512x512 px | Slice 53 of 82 | CT | Field of view 360 mm wide, 2.50 mm slice spacing

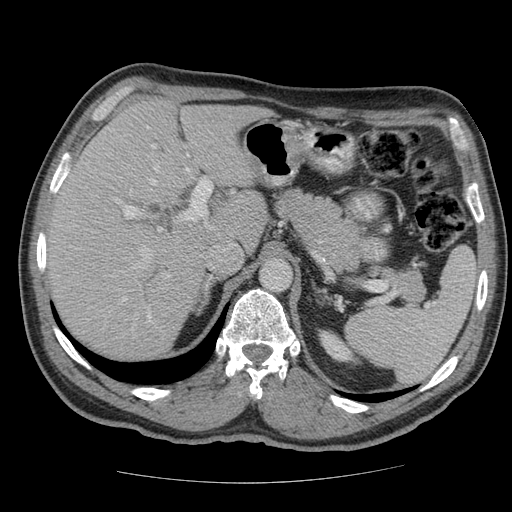
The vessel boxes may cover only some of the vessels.
11 hepatic vessel regions appear at 174,179,210,222; 163,274,167,276; 137,247,150,267; 158,227,161,230; 123,298,125,301; 185,169,189,171; 151,145,155,147; 125,207,138,218; 147,307,149,320; 112,198,118,202; 208,227,210,228.